CT image; Slice 87 of 836

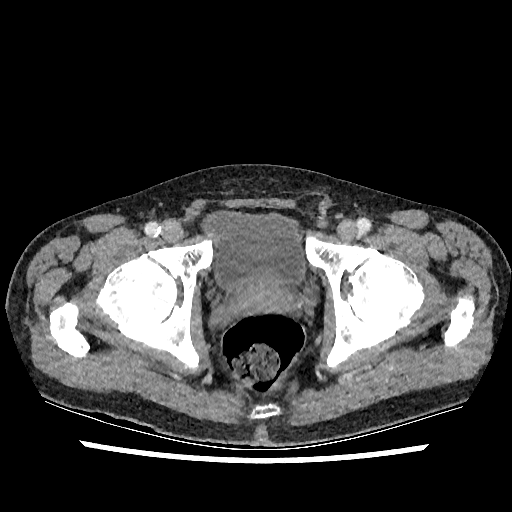

Urinary bladder — x1=201 y1=210 x2=313 y2=323.